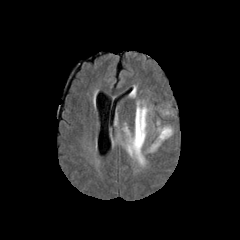
FLAIR magnetic resonance.
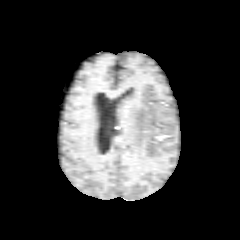
T1-weighted MR image of the same slice.
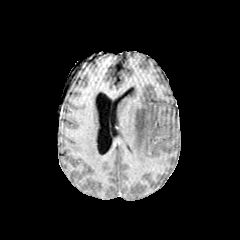
Post-contrast T1-weighted magnetic resonance.
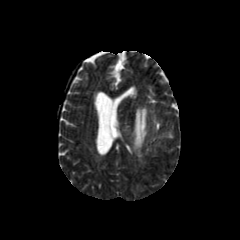
T2-weighted MRI of the same slice.
Head.
Edema at bbox(150, 127, 171, 151); bbox(127, 102, 147, 163).